CT
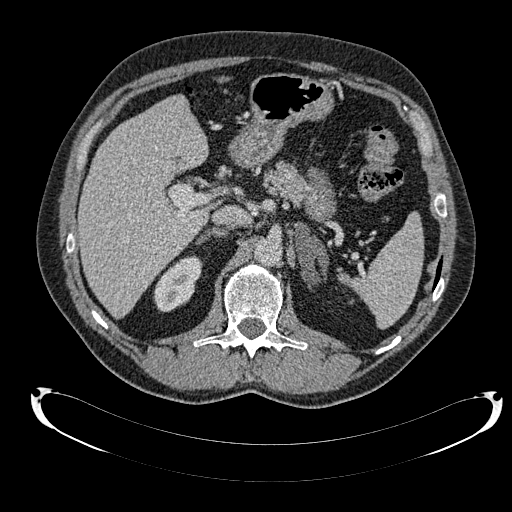

The liver is at bbox=[78, 96, 214, 316]. The kidney appears at bbox=[154, 257, 200, 311].